Slice index 61; Image width 346 mm; CT
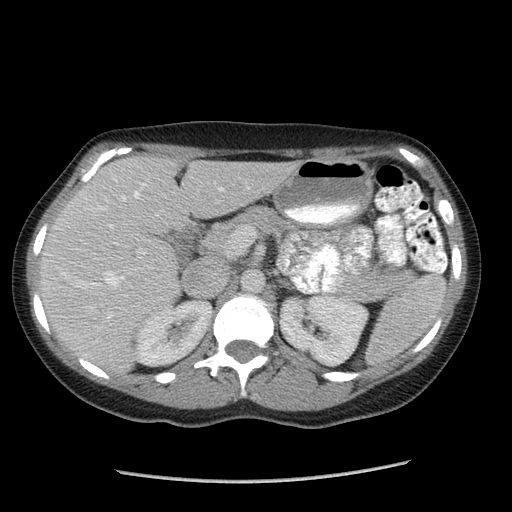
{
  "spleen": [
    "bbox=[365, 275, 445, 362]"
  ]
}